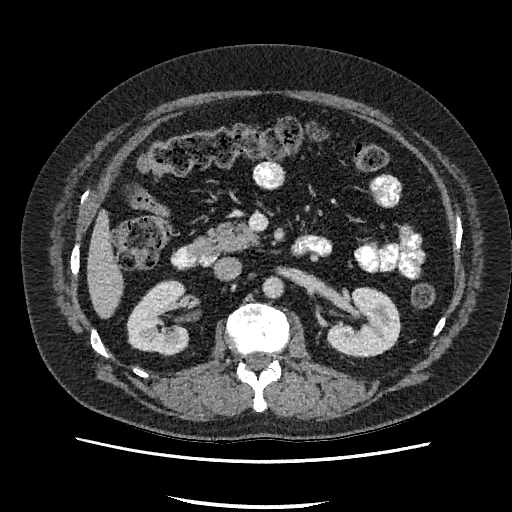 CT; 512x512 px

liver: 88:210:123:318 | kidney: 128:281:187:353, 328:288:399:355